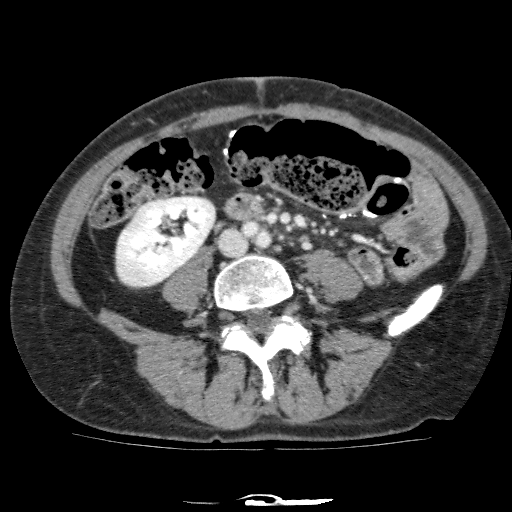

CT scan slice.
Kidney = x1=117, y1=197, x2=214, y2=285.